Image size 512x512; CT slice; Liver
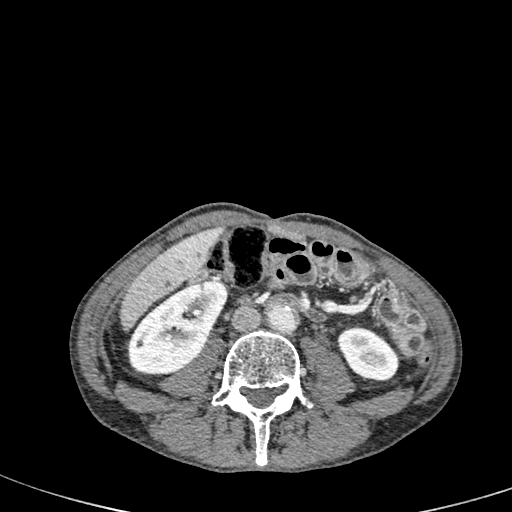

2 kidney regions are bounded by 338, 328, 397, 379; 129, 280, 227, 373. The liver is at 121, 226, 223, 329.